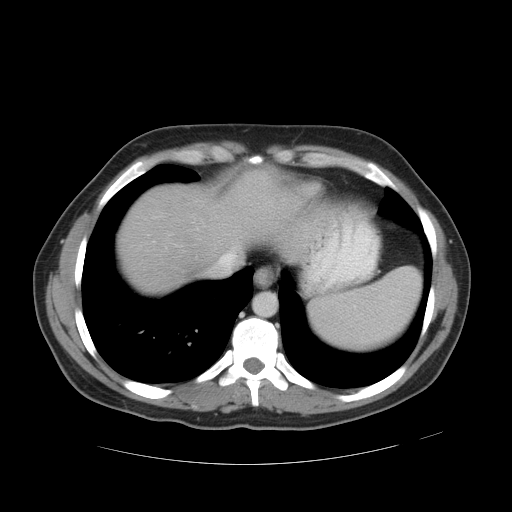
CT slice. Abdomen. 512x512 px.

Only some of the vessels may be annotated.
The hepatic vessel is bounded by <box>232,247,234,251</box>.